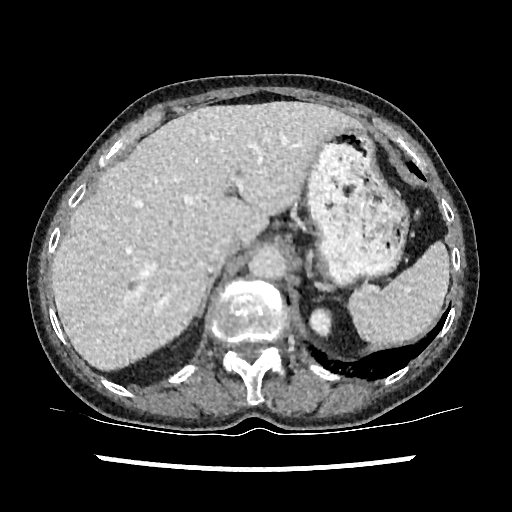

CT image, 512x512 px

liver:
  - x1=53 y1=103 x2=362 y2=370